Slice 18/18. 256x256 px.
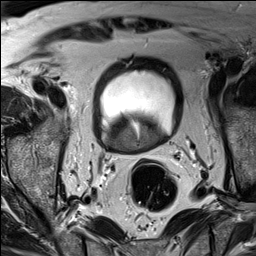
T2-weighted MR image.
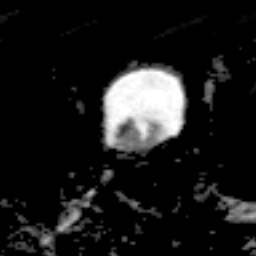
ADC MRI of the same slice.
The prostate is at <bbox>111, 120, 160, 151</bbox>.